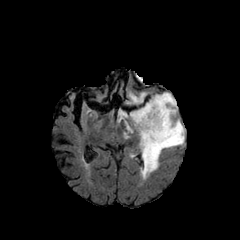
FLAIR MRI.
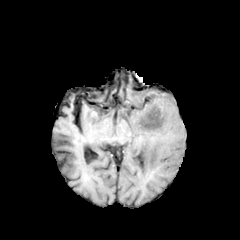
T1-weighted magnetic resonance of the same slice.
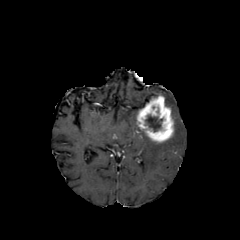
Same slice, post-contrast T1-weighted MRI.
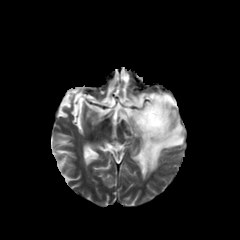
T2-weighted MRI of the same slice.
Head
<segmentation>
  <edema>rect(124, 91, 148, 105); rect(116, 92, 184, 179)</edema>
  <non-enhancing_tumor_core>rect(146, 116, 160, 131)</non-enhancing_tumor_core>
  <enhancing_tumor>rect(136, 93, 174, 142)</enhancing_tumor>
</segmentation>